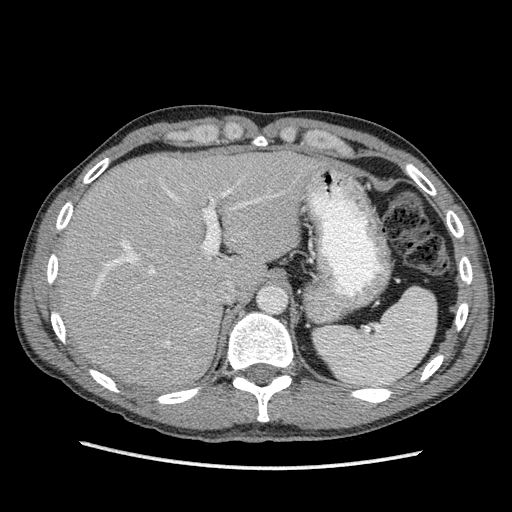 CT slice, Liver
Liver — region(55, 146, 326, 390).